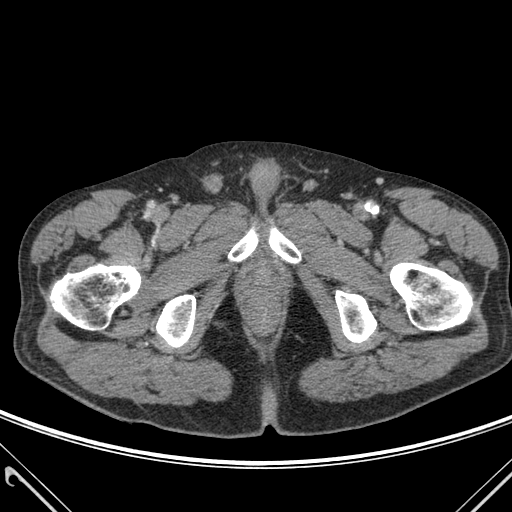

CT image

6 bone regions are located at 269, 228, 300, 262; 390, 263, 472, 330; 50, 264, 140, 329; 228, 229, 257, 261; 335, 290, 376, 342; 156, 295, 195, 347.